FLAIR MRI.
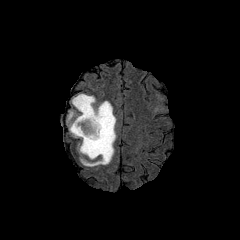
T1-weighted MR.
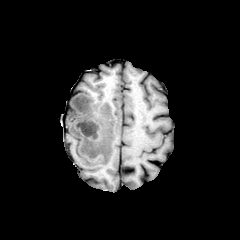
Post-contrast T1-weighted MR image.
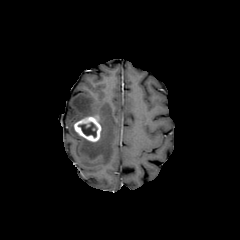
T2-weighted MR.
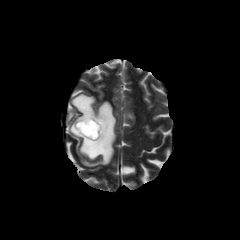
Head.
<segmentation>
  <edema>(x1=66, y1=94, x2=117, y2=167)</edema>
  <enhancing_tumor>(x1=74, y1=116, x2=101, y2=141)</enhancing_tumor>
  <non-enhancing_tumor_core>(x1=79, y1=122, x2=96, y2=136)</non-enhancing_tumor_core>
</segmentation>